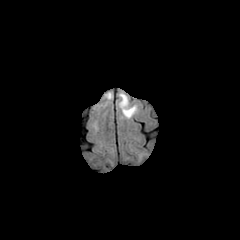
FLAIR magnetic resonance.
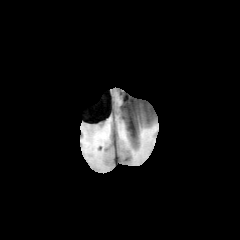
T1-weighted magnetic resonance.
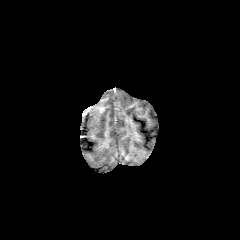
Post-contrast T1-weighted MR image of the same slice.
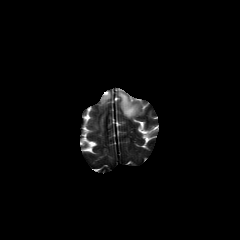
T2-weighted magnetic resonance.
Head
Edema at 118:92:138:118.